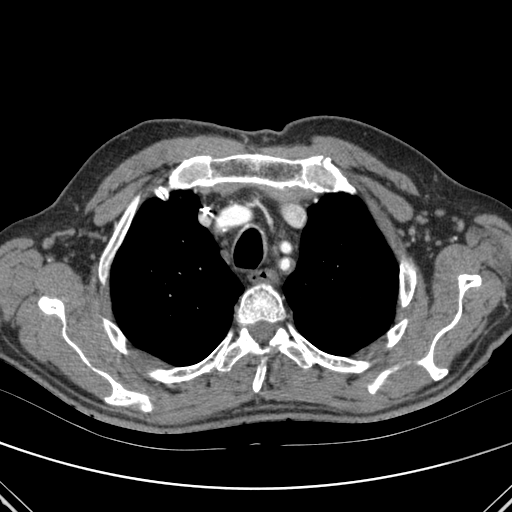
CT | Chest
{"lung": ["[110, 190, 243, 365]", "[283, 192, 398, 355]"], "bone": ["[368, 370, 391, 393]", "[418, 274, 481, 380]", "[96, 370, 152, 411]", "[387, 319, 407, 347]", "[148, 284, 370, 392]", "[103, 318, 127, 353]", "[38, 296, 89, 365]", "[155, 154, 355, 199]", "[400, 260, 416, 306]", "[99, 196, 139, 284]"]}